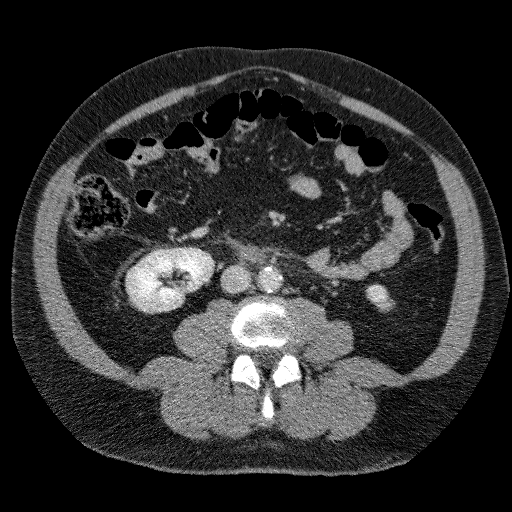 CT scan slice. Abdomen. 512x512.
Kidney — 127, 248, 212, 311; 368, 285, 385, 301.